Head. Field of view 240 mm wide, 1.00 mm slice spacing. Slice index 64.
FLAIR magnetic resonance.
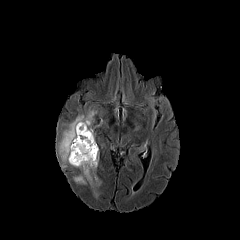
T1-weighted MRI.
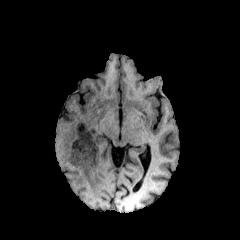
Post-contrast T1-weighted MR image.
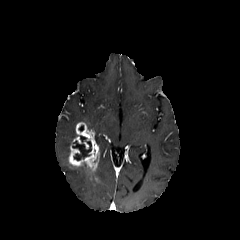
T2-weighted magnetic resonance.
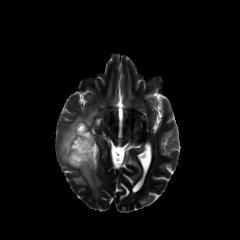
Non-enhancing tumor core = x1=72, y1=141, x2=91, y2=161.
Enhancing tumor = x1=69, y1=122, x2=99, y2=178.
Edema = x1=57, y1=104, x2=104, y2=190.